Abdomen, 512x512 px, Computed tomography 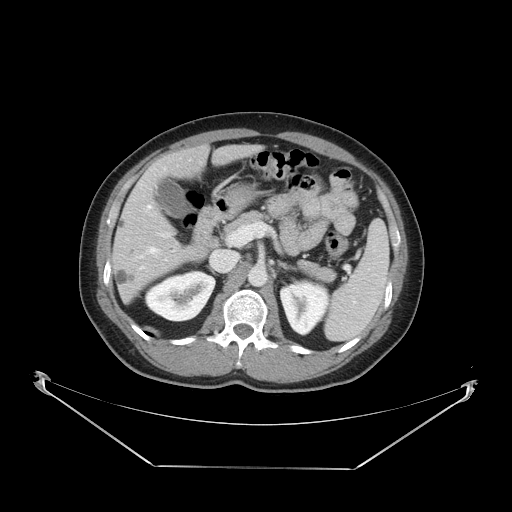 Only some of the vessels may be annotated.
Hepatic vessel — region(148, 206, 150, 207); region(159, 234, 168, 236); region(145, 247, 160, 253).